Image size 512x512. Computed tomography. Slice 29/95.
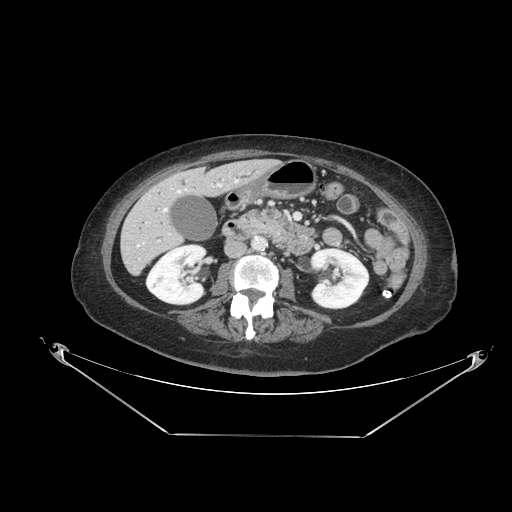
{"pancreas": ["246 209 280 235"]}